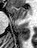

Medial temporal lobe; Magnetic resonance; 37x48 px
{
  "anterior_hippocampus": [
    "bbox=[10, 7, 27, 20]"
  ]
}